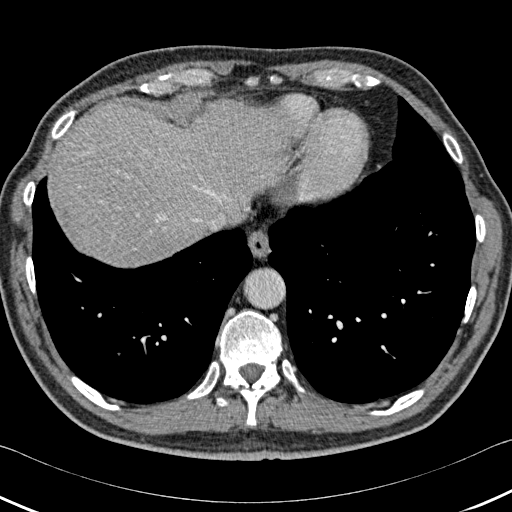

CT scan slice | Image size 512x512 | Abdomen
Lung — x1=32 y1=176 x2=262 y2=404, x1=264 y1=94 x2=475 y2=403.
Liver — x1=48 y1=98 x2=288 y2=266.
Bone — x1=217 y1=398 x2=227 y2=406, x1=475 y1=215 x2=485 y2=241, x1=282 y1=360 x2=304 y2=392, x1=26 y1=257 x2=34 y2=293, x1=370 y1=390 x2=423 y2=415, x1=23 y1=182 x2=34 y2=205, x1=464 y1=286 x2=476 y2=322, x1=187 y1=362 x2=218 y2=399, x1=71 y1=377 x2=119 y2=410, x1=220 y1=311 x2=281 y2=425, x1=52 y1=111 x2=74 y2=138, x1=443 y1=133 x2=462 y2=163.